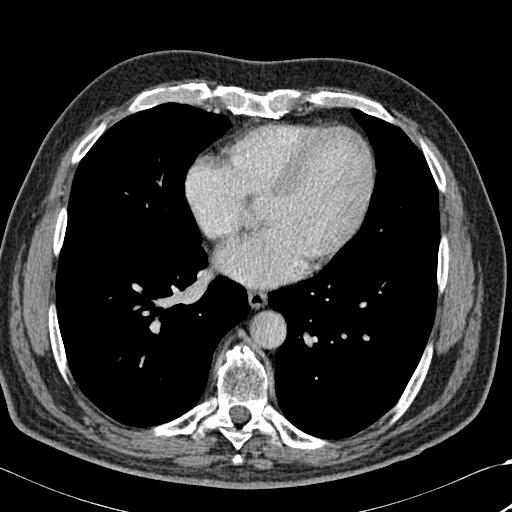 CT, Thorax
Annotated regions:
- lung: box(268, 109, 439, 438); box(55, 102, 249, 426)
- bone: box(129, 82, 392, 121); box(437, 234, 452, 290); box(51, 205, 67, 253); box(46, 308, 65, 376); box(393, 341, 434, 420); box(72, 120, 108, 162); box(417, 136, 446, 190); box(145, 345, 331, 449)